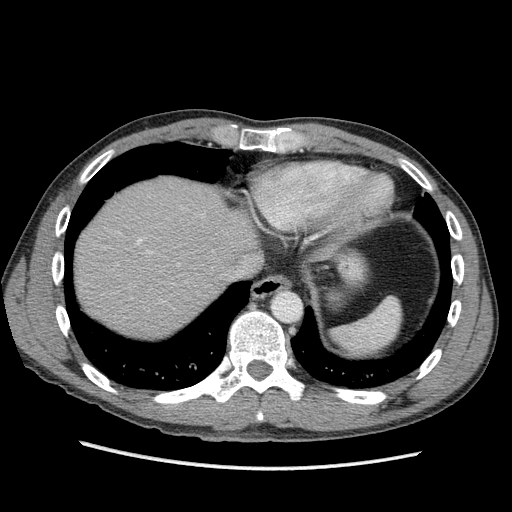
Abdomen. CT slice.
<segmentation>
  <liver>73, 176, 265, 340; 310, 234, 345, 260</liver>
</segmentation>